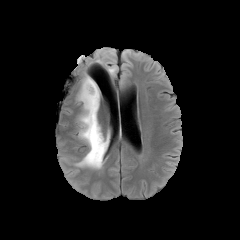
FLAIR magnetic resonance.
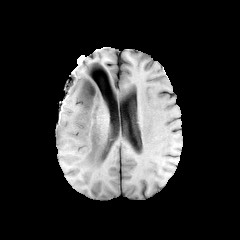
T1-weighted MR image.
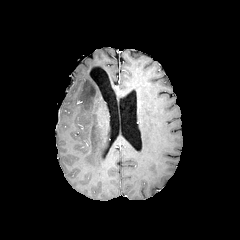
Same slice, post-contrast T1-weighted magnetic resonance.
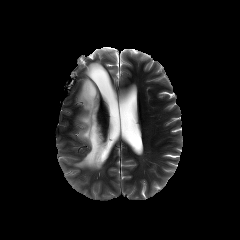
T2-weighted MRI.
Head.
The non-enhancing tumor core is bounded by (85,83,92,95). 3 edema regions are located at (75,76,109,168), (105,64,116,75), (102,50,115,60).